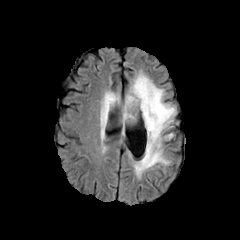
FLAIR MRI.
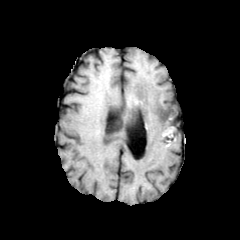
T1-weighted MR.
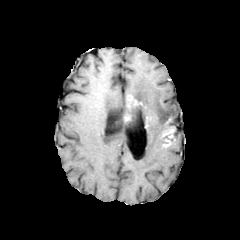
Post-contrast T1-weighted magnetic resonance of the same slice.
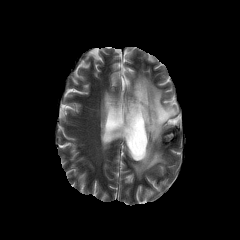
T2-weighted MR image of the same slice.
Brain
Annotated regions:
- enhancing tumor: (x1=126, y1=98, x2=141, y2=111)
- non-enhancing tumor core: (x1=125, y1=103, x2=162, y2=128), (x1=160, y1=130, x2=171, y2=137), (x1=156, y1=108, x2=171, y2=118)
- edema: (x1=100, y1=73, x2=176, y2=178)